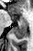

Medial temporal lobe | MR image
Annotated regions:
* anterior hippocampus: 17:16:26:23
* posterior hippocampus: 11:24:26:39